512x512 px; Computed tomography; Slice index 11 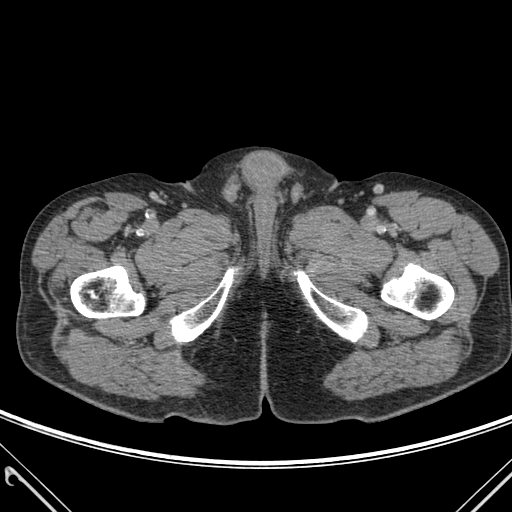

4 bone regions appear at [381, 263, 453, 319], [295, 271, 367, 341], [170, 269, 233, 341], [71, 266, 144, 318].